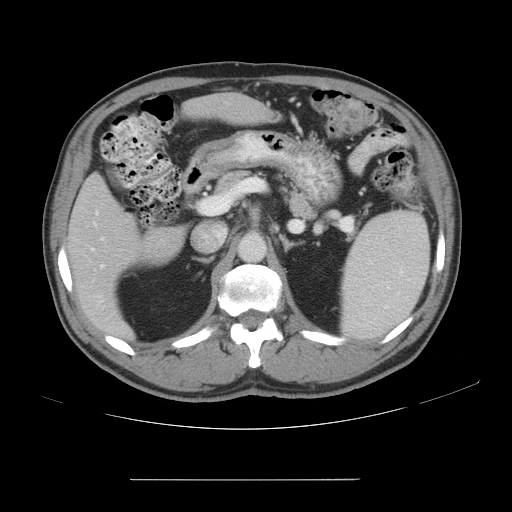

512x512. CT image. Abdomen.
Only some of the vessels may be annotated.
Hepatic vessel at (x1=91, y1=248, x2=93, y2=250), (x1=94, y1=269, x2=95, y2=270), (x1=97, y1=295, x2=101, y2=297), (x1=101, y1=265, x2=104, y2=267), (x1=93, y1=222, x2=95, y2=225), (x1=95, y1=212, x2=97, y2=214).